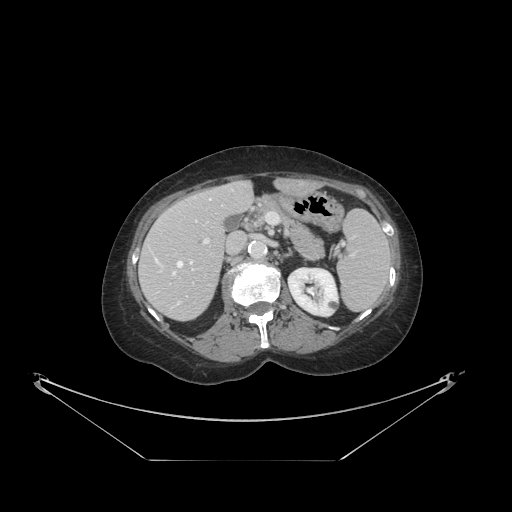
Liver. CT scan slice.
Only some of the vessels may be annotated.
Findings:
- hepatic vessel: 172 272 174 274, 177 302 179 304, 190 260 192 263, 195 220 196 221, 265 210 278 223, 154 258 157 261, 203 238 208 243, 177 261 182 266